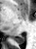
Hippocampus, Image size 36x49, MRI slice
Posterior hippocampus — 14:35:24:43.